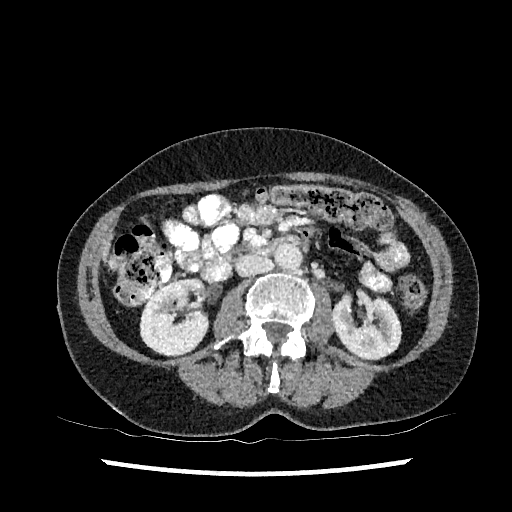 CT, Abdomen
{
  "liver": [
    "box=[103, 244, 108, 259]"
  ],
  "kidney": [
    "box=[333, 296, 400, 358]",
    "box=[140, 280, 207, 354]"
  ]
}